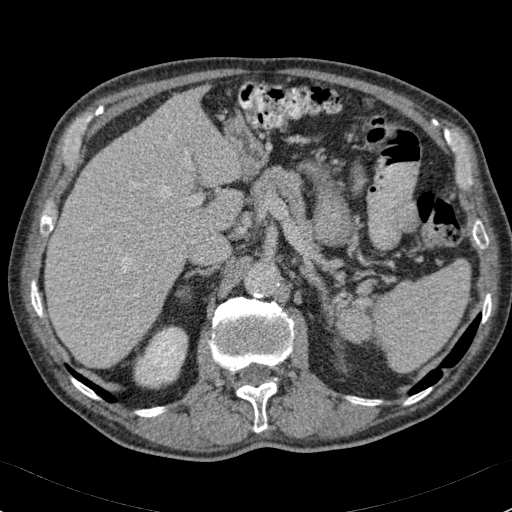

512x512. Computed tomography. Liver: bounding box <box>46,93,242,367</box>, <box>197,85,208,99</box>.
Kidney: bounding box <box>136,328,186,385</box>.